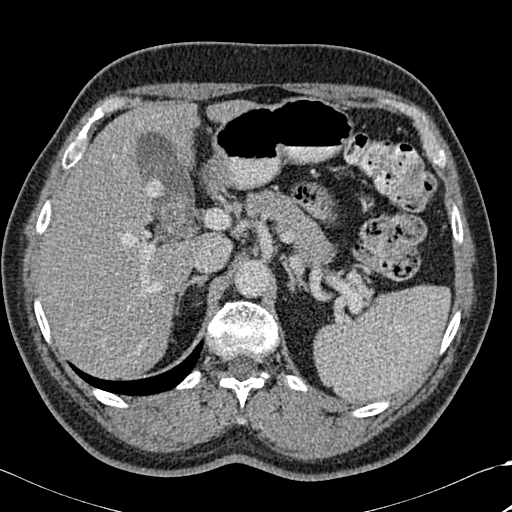

Image size 512x512, CT slice
The lung lies within <box>69,340,203,395</box>. 10 bone regions appear at <box>287,376,306,390</box>, <box>354,402,387,416</box>, <box>177,372,200,388</box>, <box>452,208,462,241</box>, <box>67,116,95,160</box>, <box>36,202,50,232</box>, <box>441,313,459,351</box>, <box>35,302,49,340</box>, <box>207,302,277,406</box>, <box>94,389,125,407</box>. 3 liver regions are located at <box>40,103,199,379</box>, <box>219,103,228,121</box>, <box>228,101,248,107</box>.